FLAIR MR image.
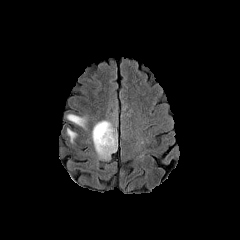
T1-weighted magnetic resonance.
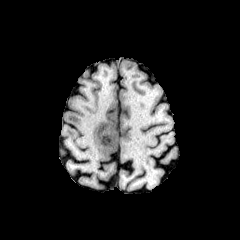
Post-contrast T1-weighted MR.
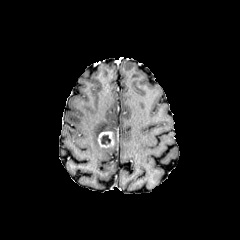
T2-weighted MR.
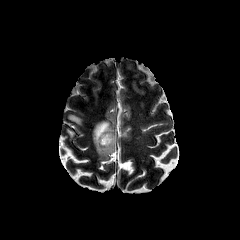
Brain
<segmentation>
  <non-enhancing_tumor_core>{"x1": 100, "y1": 134, "x2": 110, "y2": 146}</non-enhancing_tumor_core>
  <enhancing_tumor>{"x1": 97, "y1": 131, "x2": 113, "y2": 148}</enhancing_tumor>
  <edema>{"x1": 68, "y1": 114, "x2": 83, "y2": 125}, {"x1": 67, "y1": 129, "x2": 75, "y2": 141}, {"x1": 93, "y1": 120, "x2": 115, "y2": 158}</edema>
</segmentation>